FLAIR MR.
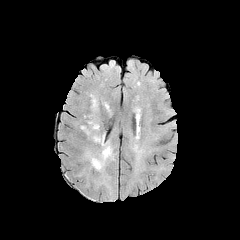
T1-weighted magnetic resonance.
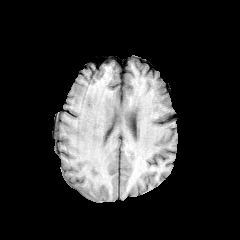
Post-contrast T1-weighted MRI.
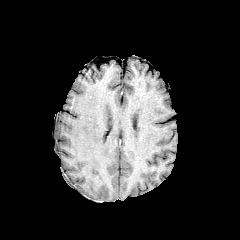
T2-weighted magnetic resonance.
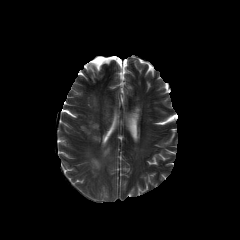
3 edema regions appear at [91,95,97,109], [101,134,111,156], [92,159,100,171].